Head, Image size 240x240
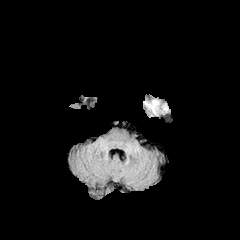
FLAIR MRI.
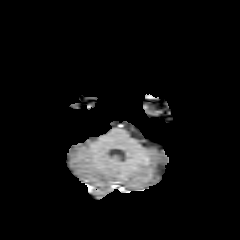
T1-weighted magnetic resonance.
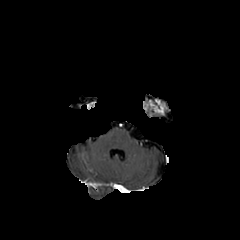
Post-contrast T1-weighted MR image.
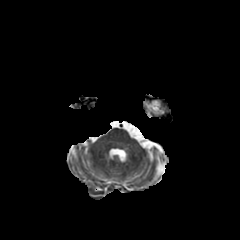
T2-weighted MR image of the same slice.
Enhancing tumor = 147,100,164,113.